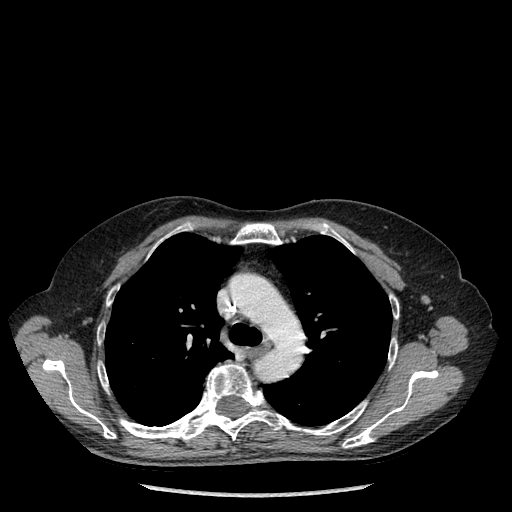
CT slice | Thorax | 512x512
Bone: {"x1": 321, "y1": 223, "x2": 354, "y2": 253}, {"x1": 119, "y1": 364, "x2": 367, "y2": 440}, {"x1": 97, "y1": 361, "x2": 108, "y2": 392}, {"x1": 342, "y1": 370, "x2": 438, "y2": 447}, {"x1": 388, "y1": 338, "x2": 397, "y2": 368}, {"x1": 148, "y1": 222, "x2": 191, "y2": 256}, {"x1": 389, "y1": 294, "x2": 399, "y2": 318}, {"x1": 106, "y1": 289, "x2": 113, "y2": 306}, {"x1": 230, "y1": 223, "x2": 282, "y2": 244}, {"x1": 97, "y1": 323, "x2": 105, "y2": 344}, {"x1": 42, "y1": 358, "x2": 116, "y2": 438}.
Lung: {"x1": 105, "y1": 233, "x2": 261, "y2": 426}, {"x1": 263, "y1": 235, "x2": 391, "y2": 425}.